Computed tomography, Slice 415 of 917, Field of view 429 mm wide, 0.70 mm slice spacing 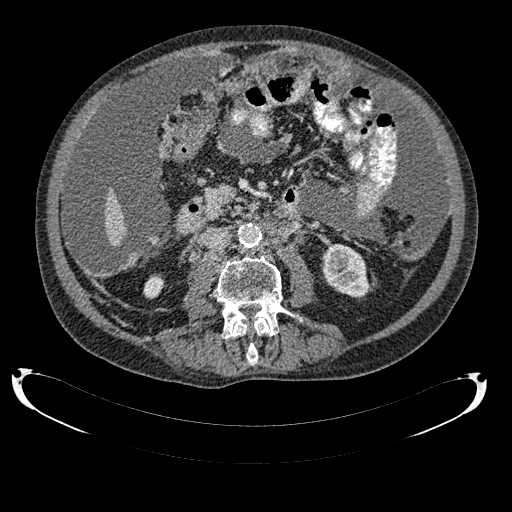

The liver lies within region(104, 189, 125, 245). 2 kidney regions are bounded by region(144, 276, 163, 297); region(323, 244, 368, 296).